CT scan slice
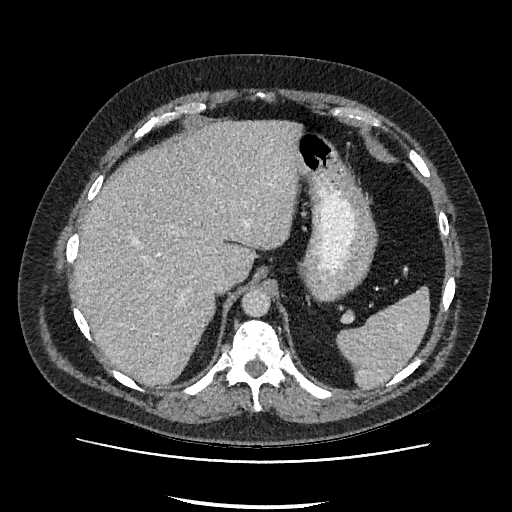 {
  "liver": [
    "(x1=76, y1=121, x2=300, y2=385)"
  ]
}